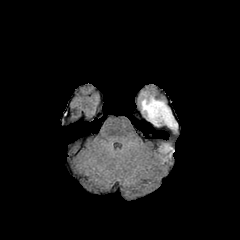
FLAIR magnetic resonance.
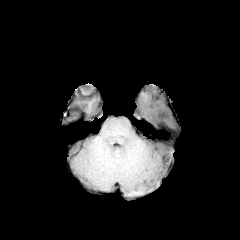
T1-weighted magnetic resonance.
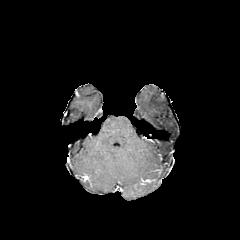
Post-contrast T1-weighted MR image of the same slice.
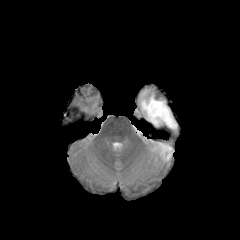
T2-weighted magnetic resonance.
Brain.
Edema — 139:91:177:131, 158:142:173:161.